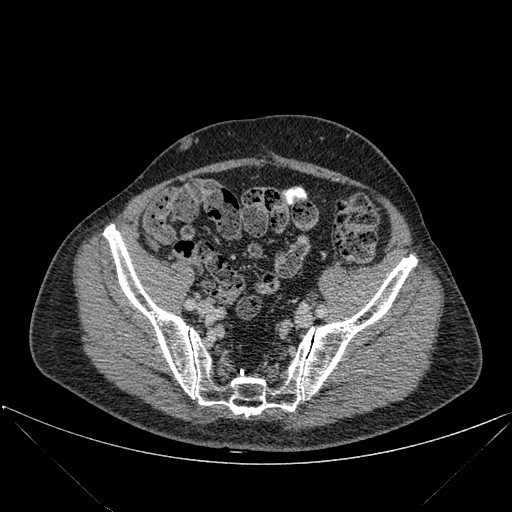 512x512 px | CT slice

The bone is bounded by <bbox>103, 224, 417, 416</bbox>.